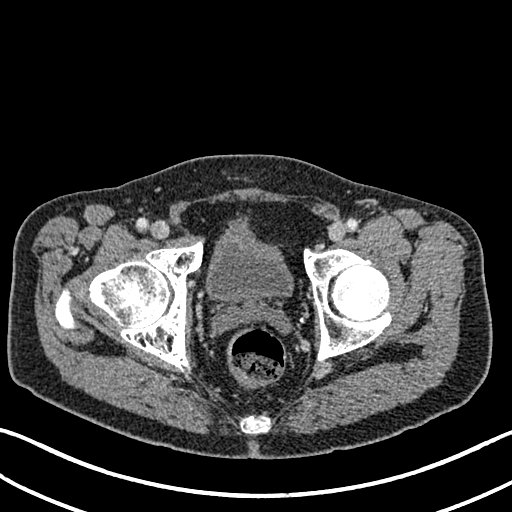 Lower abdomen. CT. Urinary bladder at x1=205, y1=229, x2=292, y2=306.